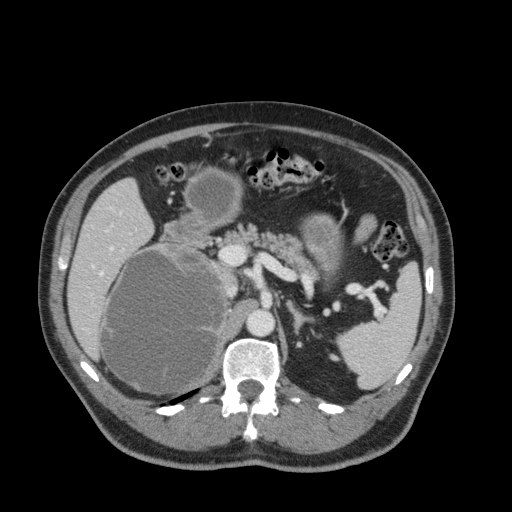
CT scan slice. {
  "liver": [
    "box(69, 180, 152, 357)"
  ]
}